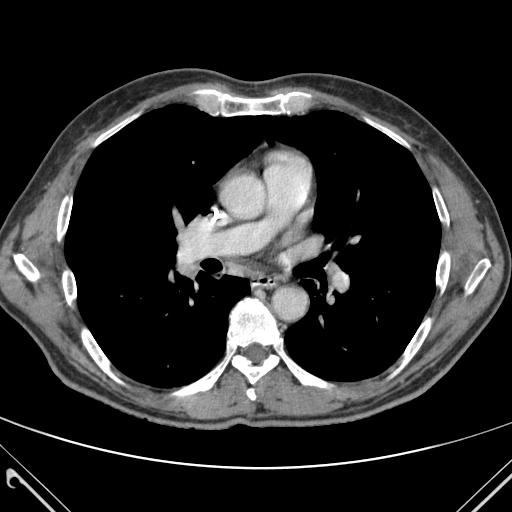
CT scan slice, Chest, Image size 512x512
{"lung": ["65, 105, 440, 387"], "bone": ["399, 319, 430, 369", "465, 259, 490, 292", "14, 254, 39, 280", "247, 389, 255, 399", "82, 330, 120, 382", "365, 119, 407, 145", "436, 253, 449, 291", "57, 197, 72, 240", "95, 115, 137, 144", "62, 271, 76, 304", "196, 90, 310, 115", "173, 298, 327, 395", "433, 190, 448, 224"]}